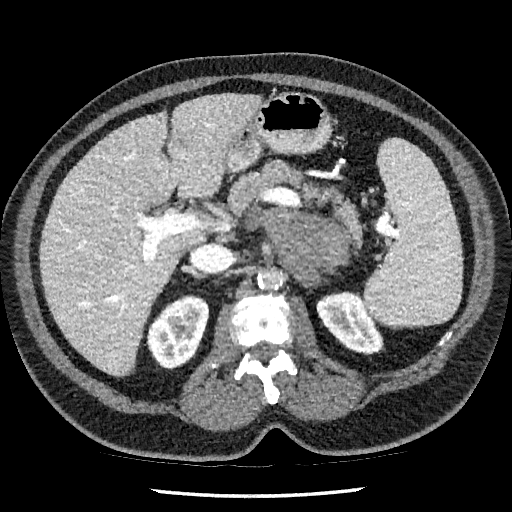 Liver. Computed tomography.

Kidney: bounding box bbox=[317, 293, 381, 352]; bbox=[148, 297, 208, 367].
Liver: bounding box bbox=[41, 94, 261, 374].